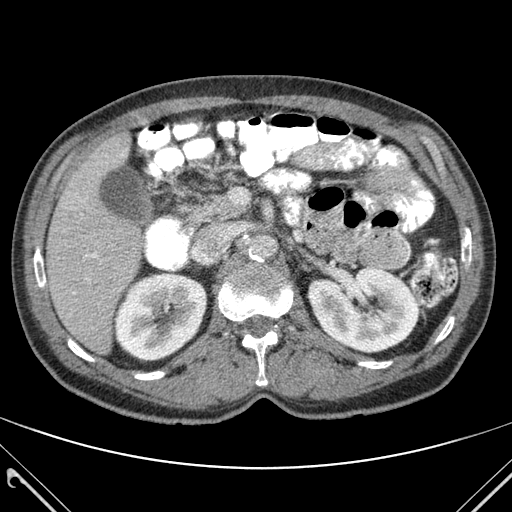
CT image. Liver.
Kidney = left=309, top=268, right=418, bottom=351; left=116, top=274, right=205, bottom=359.
Liver = left=47, top=132, right=145, bottom=353.
Bone = left=359, top=361, right=390, bottom=368; left=218, top=270, right=292, bottom=320; left=436, top=317, right=453, bottom=341; left=242, top=332, right=277, bottom=385; left=135, top=371, right=163, bottom=379; left=34, top=247, right=45, bottom=286; left=462, top=229, right=471, bottom=260; left=68, top=340, right=93, bottom=360.